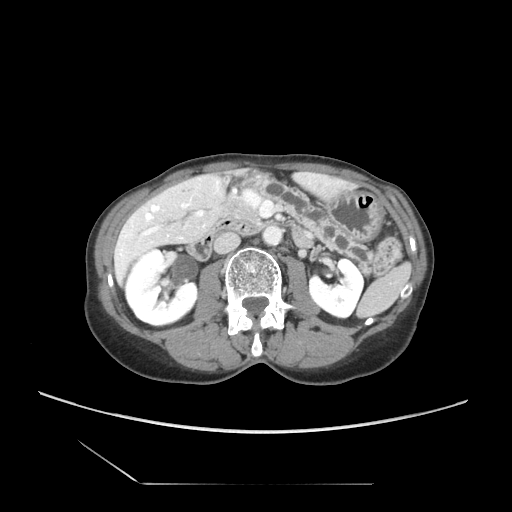

Abdomen, 512x512, Computed tomography

The pancreas is bounded by <bbox>261, 180, 373, 274</bbox>.